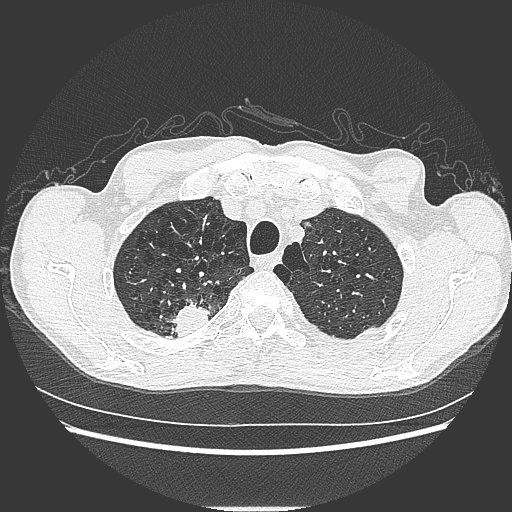
CT.
{"lung_tumor": ["161:292:214:339"]}